CT slice; Image size 512x512; Liver
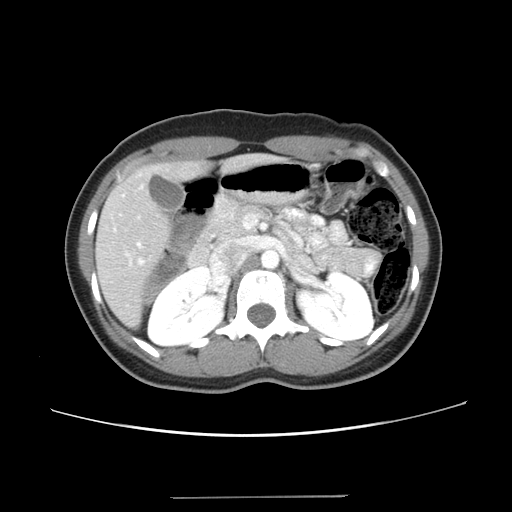
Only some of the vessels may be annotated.
Segmented structures:
* hepatic vessel: {"x1": 114, "y1": 228, "x2": 116, "y2": 231}, {"x1": 140, "y1": 185, "x2": 143, "y2": 188}, {"x1": 139, "y1": 259, "x2": 143, "y2": 264}, {"x1": 123, "y1": 194, "x2": 124, "y2": 196}, {"x1": 137, "y1": 243, "x2": 141, "y2": 247}, {"x1": 130, "y1": 260, "x2": 131, "y2": 263}, {"x1": 126, "y1": 253, "x2": 129, "y2": 256}, {"x1": 138, "y1": 216, "x2": 140, "y2": 218}